CT slice
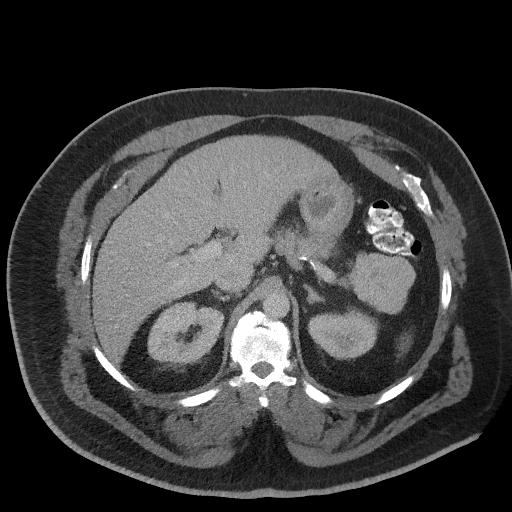 Pancreas = 349, 252, 403, 283; 275, 227, 332, 257.
Pancreatic tumor = 352, 254, 414, 313.